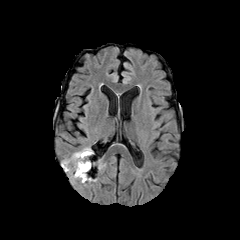
FLAIR MR image.
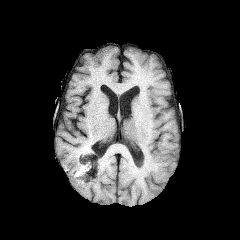
T1-weighted magnetic resonance of the same slice.
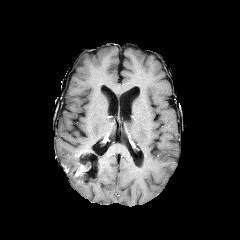
Post-contrast T1-weighted MR of the same slice.
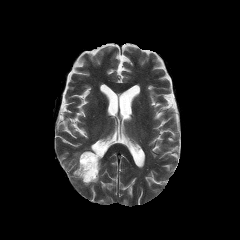
Same slice, T2-weighted MR.
Brain
edema:
  - <box>61,151,96,185</box>
  - <box>97,158,105,170</box>
enhancing_tumor:
  - <box>75,163,87,176</box>
non-enhancing_tumor_core:
  - <box>78,152,97,181</box>